Pelvis; CT scan slice

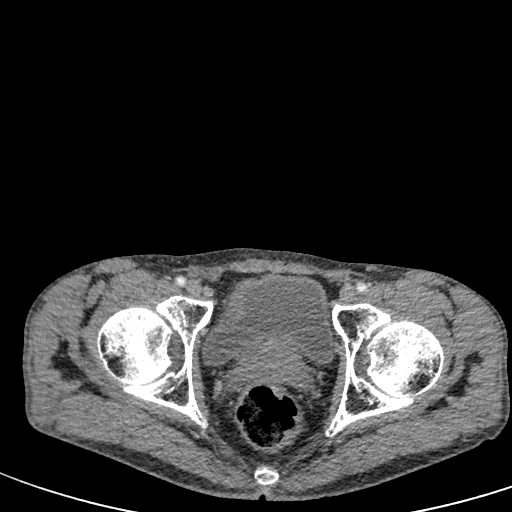
• urinary bladder: <box>202,273,335,365</box>